Image size 320x320. Field of view 192 mm wide, 4.00 mm slice spacing. Pelvis. Slice index 8.
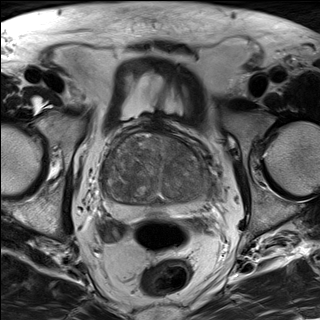
T2-weighted MRI.
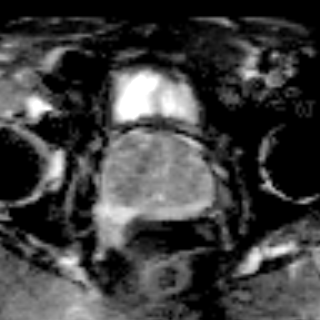
Same slice, ADC MR image.
prostate peripheral zone: box(104, 190, 207, 221) | prostate transition zone: box(104, 131, 207, 204)